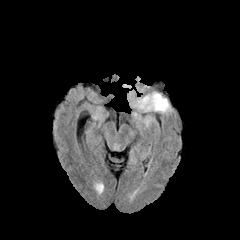
FLAIR MR image.
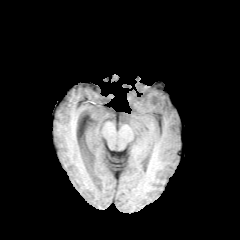
T1-weighted MR.
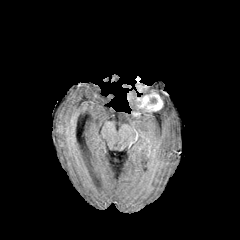
Post-contrast T1-weighted MRI.
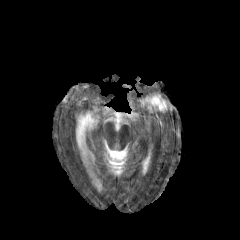
Same slice, T2-weighted magnetic resonance.
Head
Enhancing tumor = [x1=136, y1=93, x2=162, y2=110].
Non-enhancing tumor core = [x1=149, y1=97, x2=158, y2=104].
Edema = [x1=129, y1=92, x2=171, y2=112].